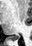

MRI; Image size 32x46; Medial temporal lobe

Posterior hippocampus = (x1=10, y1=35, x2=19, y2=41).